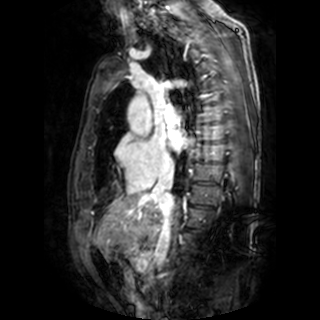
MR image, Image size 320x320, Heart
Left atrium at [169,130,188,152].